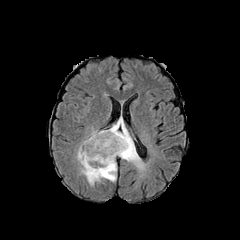
FLAIR MR image.
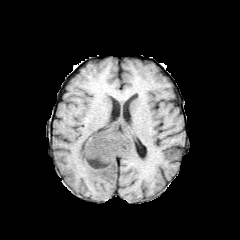
T1-weighted MR.
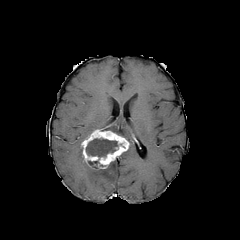
Post-contrast T1-weighted magnetic resonance of the same slice.
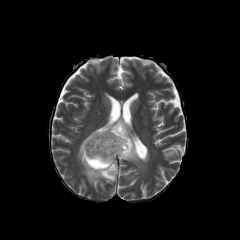
Same slice, T2-weighted MR image.
Head.
The enhancing tumor appears at left=81, top=129, right=128, bottom=168. 2 edema regions are bounded by left=103, top=113, right=145, bottom=171; left=76, top=145, right=117, bottom=186. The non-enhancing tumor core lies within left=86, top=139, right=117, bottom=156.